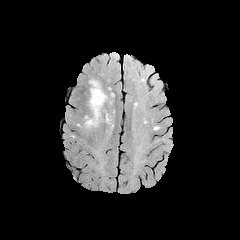
FLAIR MR image.
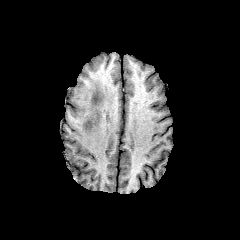
T1-weighted MR.
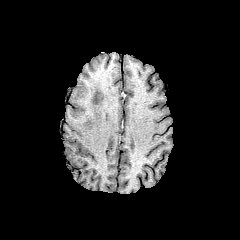
Same slice, post-contrast T1-weighted MRI.
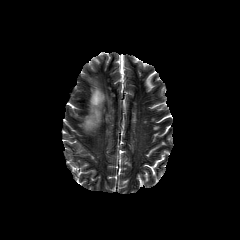
T2-weighted MR of the same slice.
The edema appears at 84:78:108:129.